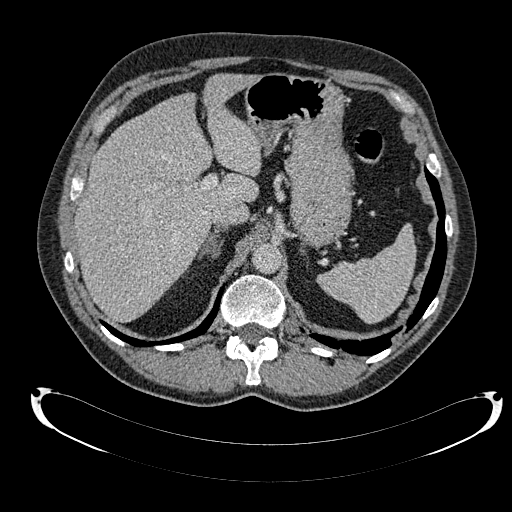
CT
2 liver regions are bounded by [205,74,260,174], [75,93,257,321].